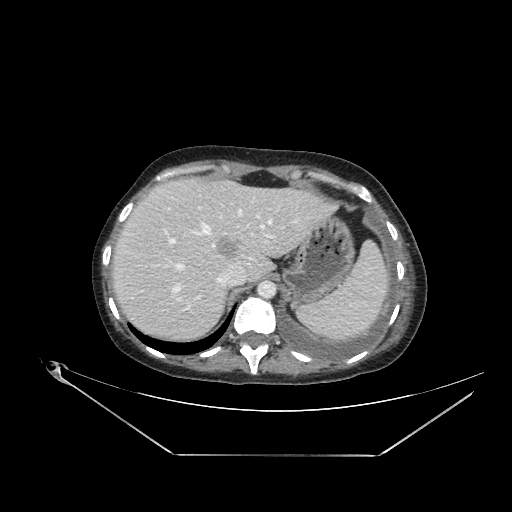
Abdomen | CT image | 512x512 px
Focal liver lesion at box=[215, 238, 243, 256].
Liver at box=[117, 179, 335, 336].